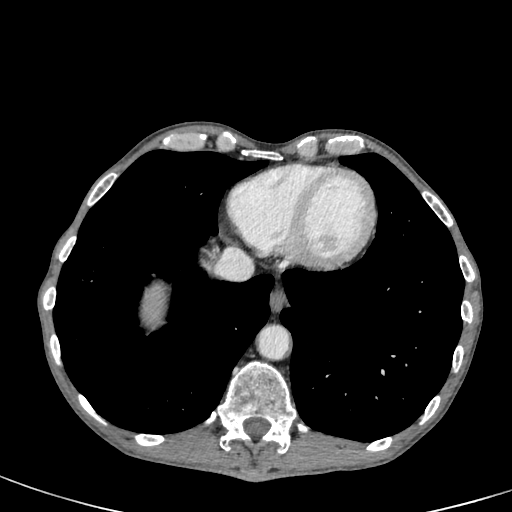
Liver | 512x512 | CT slice
liver:
  - 143,284,166,326